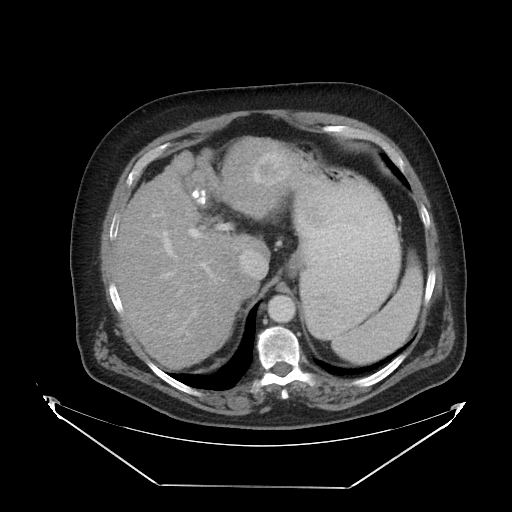
Liver, CT slice
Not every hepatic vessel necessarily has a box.
Hepatic vessel: x1=220 y1=225 x2=227 y2=229, x1=166 y1=241 x2=170 y2=252, x1=197 y1=263 x2=198 y2=265, x1=192 y1=229 x2=200 y2=238, x1=240 y1=249 x2=266 y2=277.
Liver tumor: x1=253 y1=153 x2=292 y2=182.